Medial temporal lobe. 33x44 px. Magnetic resonance.
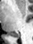
Segmented structures:
• posterior hippocampus: bbox(14, 34, 18, 37)